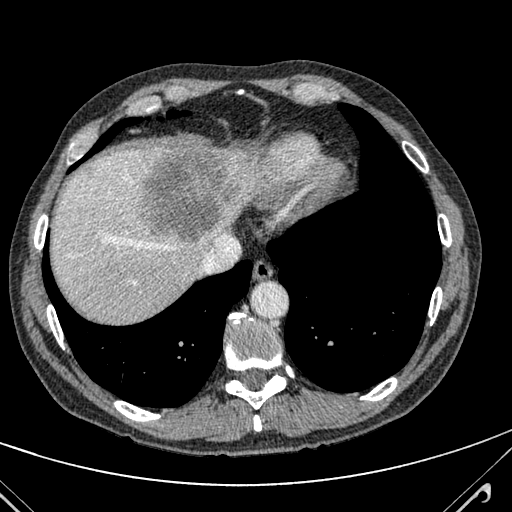 Liver | Computed tomography

Liver: bounding box <bbox>51, 147, 254, 321</bbox>.
Liver lesion: bounding box <bbox>140, 147, 240, 240</bbox>.